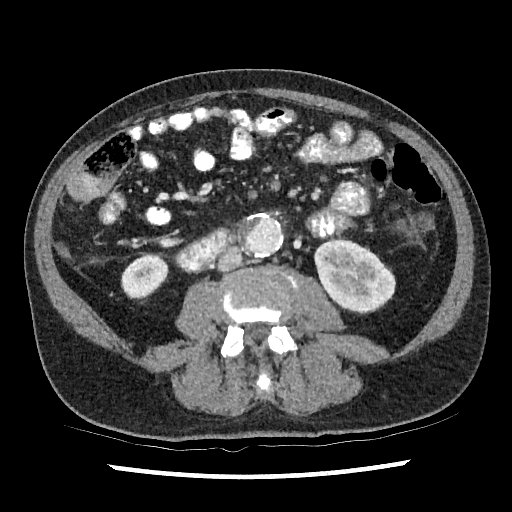
Abdomen | CT image

Kidney at (315,240,395,312), (122,255,167,297).